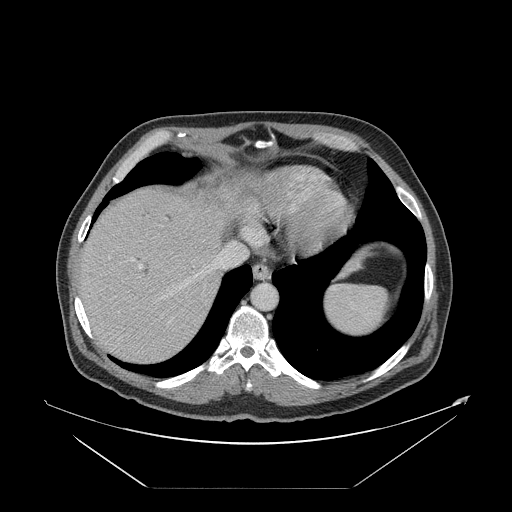 CT slice

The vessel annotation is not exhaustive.
Hepatic vessel: bounding box box=[168, 321, 170, 323]; box=[159, 243, 247, 299]; box=[243, 228, 255, 243]; box=[128, 257, 134, 261]; box=[138, 264, 143, 269]; box=[171, 318, 172, 320].